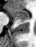 MRI
anterior hippocampus: left=8, top=7, right=29, bottom=16 | posterior hippocampus: left=12, top=17, right=29, bottom=21